FLAIR MRI.
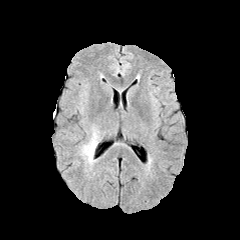
T1-weighted MRI.
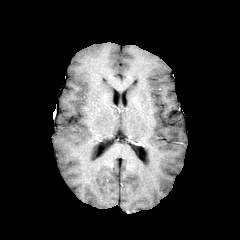
Post-contrast T1-weighted MR image.
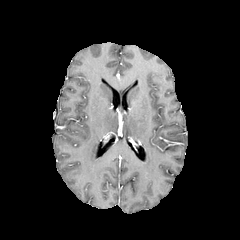
T2-weighted MRI.
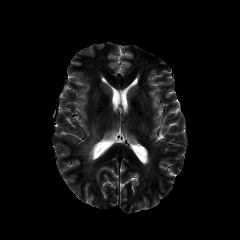
240x240 px, Head
edema: (x1=80, y1=127, x2=101, y2=165)